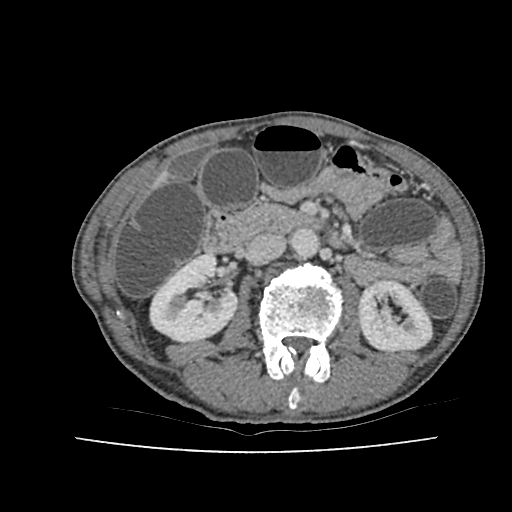

CT image
2 kidney regions are located at rect(151, 254, 236, 341); rect(360, 281, 431, 350).